Image size 512x512 | Slice index 46 | Computed tomography

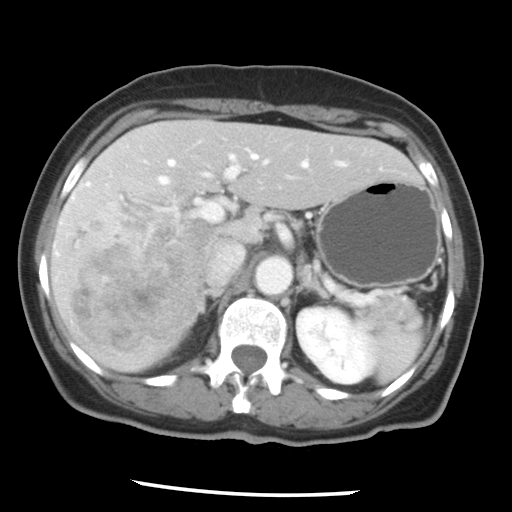 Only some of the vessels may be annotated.
The liver tumor lies within bbox(69, 219, 213, 348). 12 hepatic vessel regions appear at bbox(302, 160, 308, 167); bbox(227, 155, 239, 176); bbox(157, 176, 169, 185); bbox(249, 152, 258, 159); bbox(167, 158, 175, 166); bbox(83, 181, 92, 187); bbox(62, 230, 70, 235); bbox(106, 185, 107, 186); bbox(202, 172, 209, 176); bbox(213, 245, 243, 276); bbox(340, 162, 344, 165); bbox(193, 199, 226, 221).